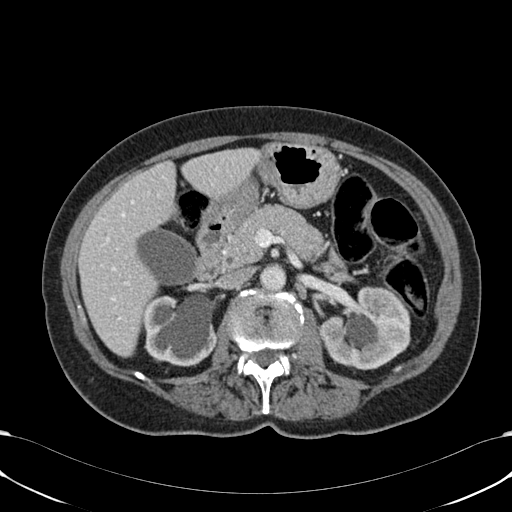

CT
Annotated regions:
* kidney: [320,287,409,369], [141,295,216,365], [192,281,200,292]
* liver: [181,148,259,197], [79,161,177,356]